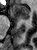
MRI; Medial temporal lobe

The anterior hippocampus is located at region(10, 5, 29, 21).